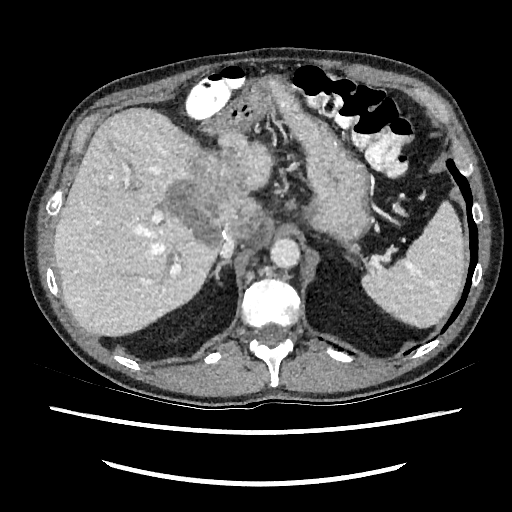

512x512 px, CT scan slice, Abdomen
The hepatic lesion lies within 161, 147, 263, 246. 3 liver regions are bounded by 247, 219, 262, 240; 53, 108, 220, 335; 216, 131, 271, 192.